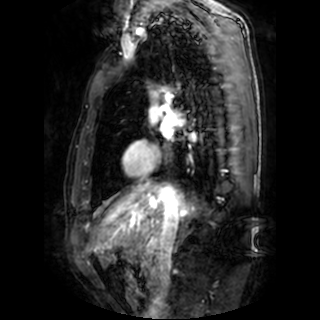 MRI slice; Cardiac
left_atrium:
  - bbox(162, 128, 171, 137)